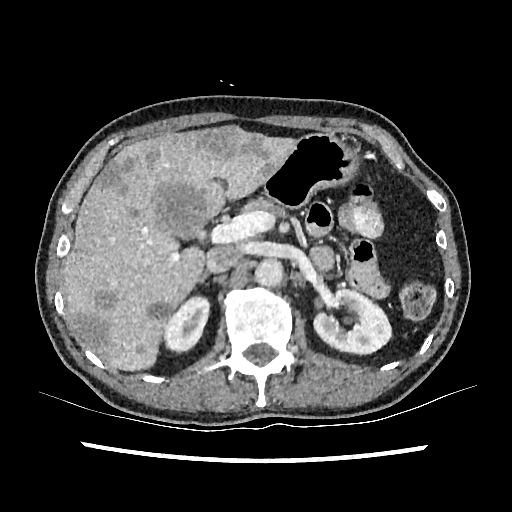

Abdomen, Computed tomography
Liver: <box>65,130,296,369</box>, <box>236,128,249,144</box>.
Focal liver lesion: <box>145,148,160,164</box>, <box>129,207,139,217</box>, <box>154,182,207,237</box>, <box>96,157,134,193</box>, <box>136,344,145,354</box>, <box>258,163,277,177</box>, <box>146,301,173,320</box>, <box>94,291,116,310</box>, <box>189,127,270,164</box>, <box>72,314,108,354</box>.
Kidney: <box>165,298,208,350</box>, <box>314,287,394,358</box>.